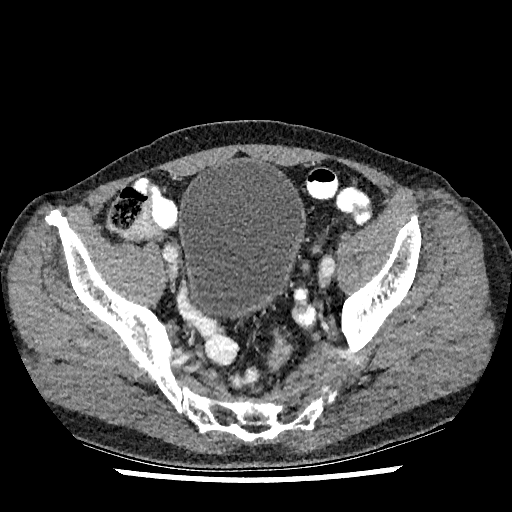
Pelvis; CT slice
Urinary bladder — [179,161,302,319].